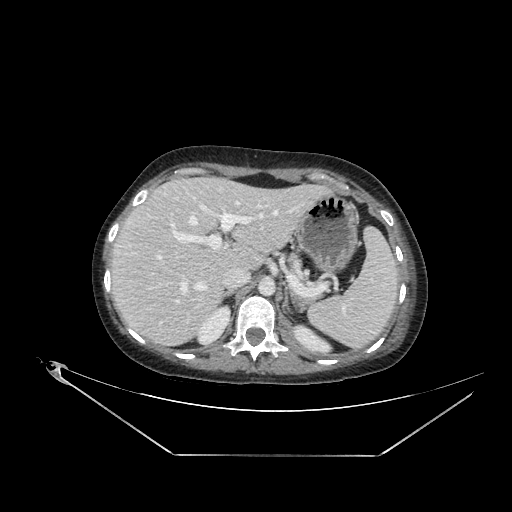
CT
- liver: l=111, t=181, r=321, b=341
- kidney: l=294, t=326, r=329, b=351; l=194, t=307, r=229, b=343